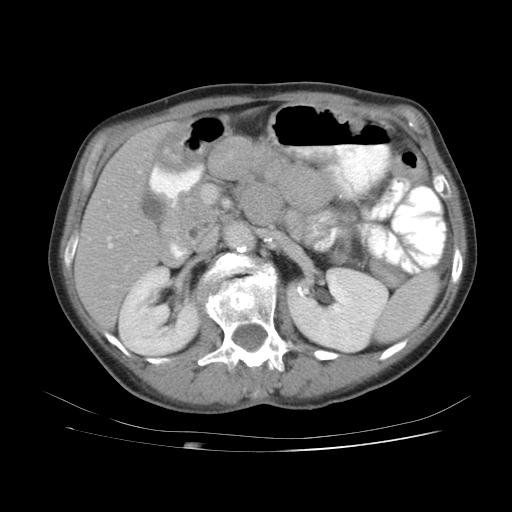 Computed tomography
{
  "spleen": [
    "box(376, 273, 439, 338)"
  ]
}